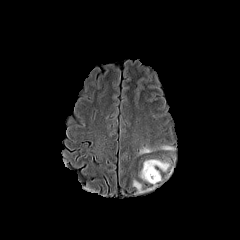
FLAIR magnetic resonance.
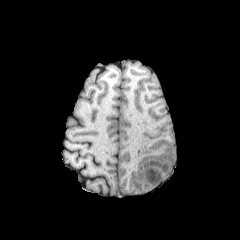
Same slice, T1-weighted magnetic resonance.
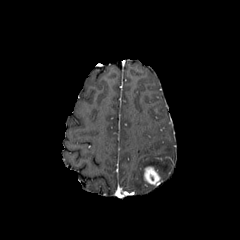
Post-contrast T1-weighted MR.
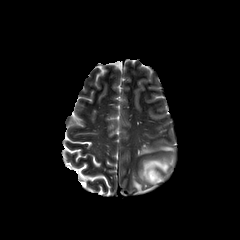
Same slice, T2-weighted MRI.
Image size 240x240; Brain
Segmented structures:
* edema: (left=143, top=159, right=169, bottom=170)
* enhancing tumor: (left=142, top=165, right=160, bottom=184)